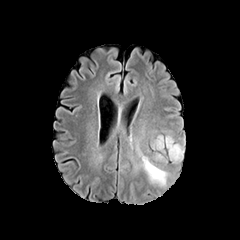
FLAIR MRI.
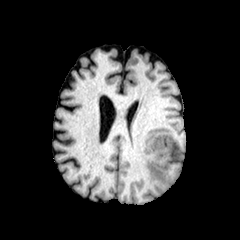
T1-weighted MRI.
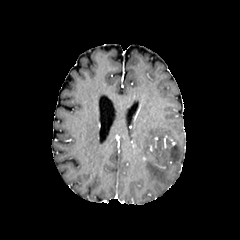
Same slice, post-contrast T1-weighted MRI.
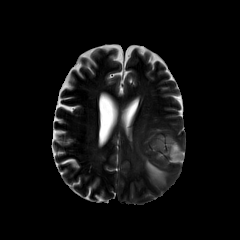
T2-weighted MR image.
Head
<segmentation>
  <edema>x1=165 y1=135 x2=180 y2=160, x1=156 y1=135 x2=164 y2=149, x1=145 y1=159 x2=167 y2=185</edema>
</segmentation>